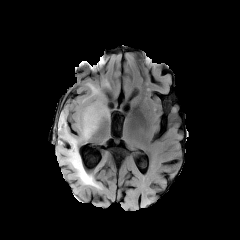
FLAIR magnetic resonance.
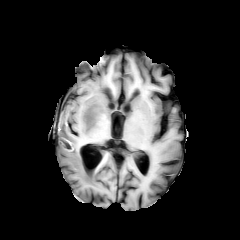
T1-weighted MR.
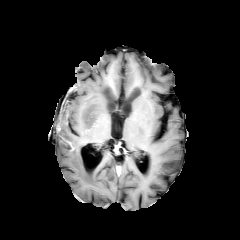
Post-contrast T1-weighted MR image.
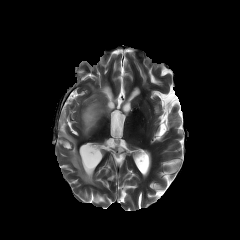
T2-weighted MR image.
Head
Edema: {"x1": 81, "y1": 105, "x2": 105, "y2": 140}, {"x1": 89, "y1": 84, "x2": 98, "y2": 94}, {"x1": 57, "y1": 109, "x2": 100, "y2": 188}.